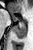

MR, Hippocampus
posterior hippocampus: region(13, 21, 26, 38) | anterior hippocampus: region(12, 15, 18, 20)